512x512 px. Slice 477/856. Image width 373 mm. Abdomen. CT scan slice.
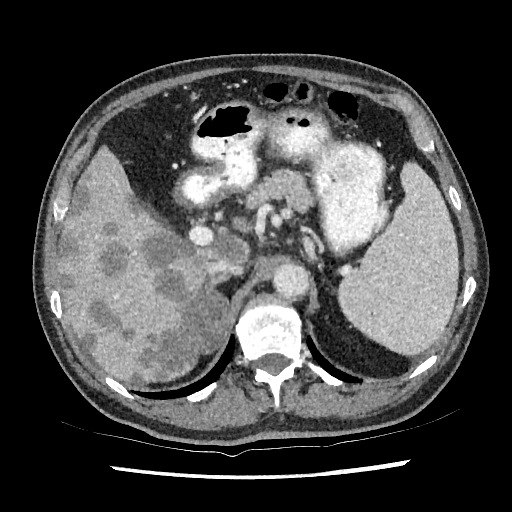 {
  "liver": [
    "left=60, top=147, right=217, bottom=380",
    "left=236, top=239, right=250, bottom=264",
    "left=212, top=231, right=235, bottom=241",
    "left=164, top=366, right=189, bottom=379"
  ],
  "focal_liver_lesion": [
    "left=143, top=232, right=201, bottom=267",
    "left=60, top=227, right=80, bottom=261",
    "left=60, top=270, right=74, bottom=291",
    "left=126, top=196, right=141, bottom=214",
    "left=89, top=269, right=195, bottom=378",
    "left=211, top=236, right=246, bottom=263",
    "left=130, top=373, right=142, bottom=380",
    "left=79, top=334, right=96, bottom=350",
    "left=67, top=182, right=93, bottom=220",
    "left=95, top=224, right=128, bottom=278"
  ]
}